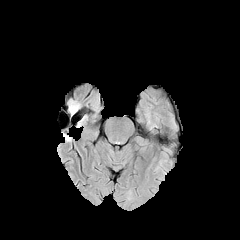
FLAIR magnetic resonance.
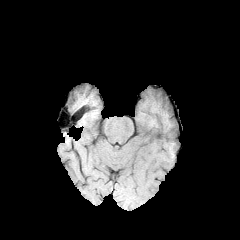
T1-weighted magnetic resonance.
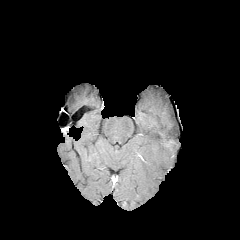
Post-contrast T1-weighted MR image.
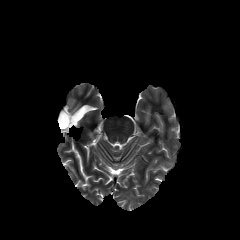
T2-weighted MR.
Brain
Edema = 68 101 79 114.